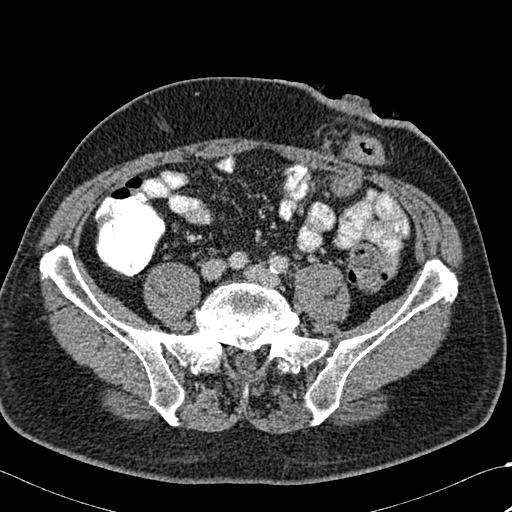

CT

bone: [305, 259, 457, 424], [40, 245, 328, 425]